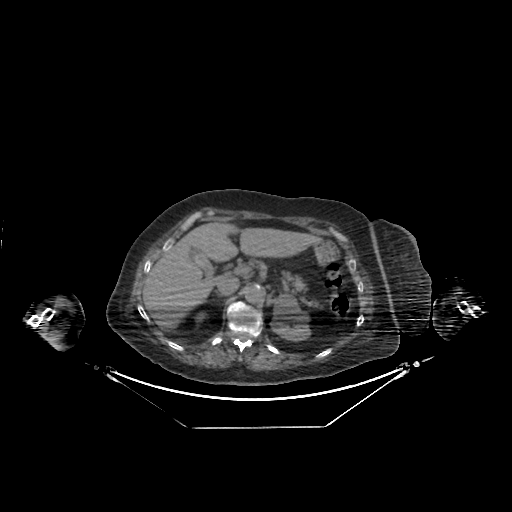 CT slice
<segmentation>
  <liver>box=[142, 220, 323, 332]</liver>
  <kidney>box=[271, 296, 310, 341]</kidney>
</segmentation>